CT scan slice
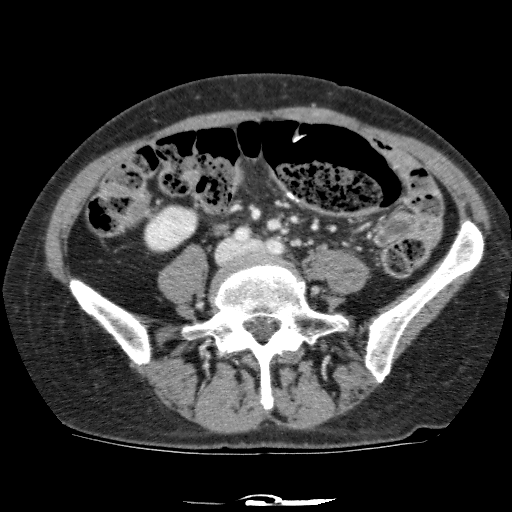
The kidney is bounded by bbox(147, 208, 194, 248).